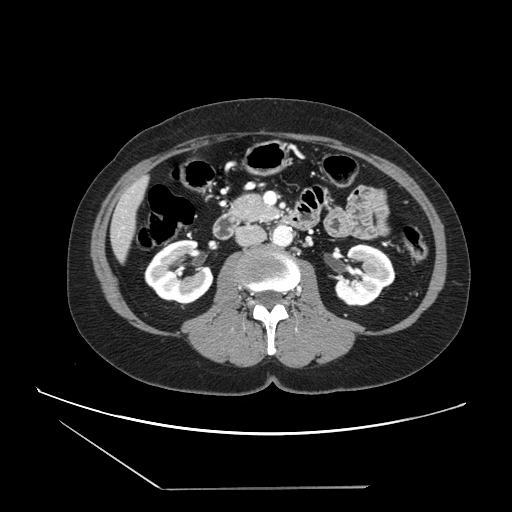 CT scan slice. Pancreas — 233,194,279,220.